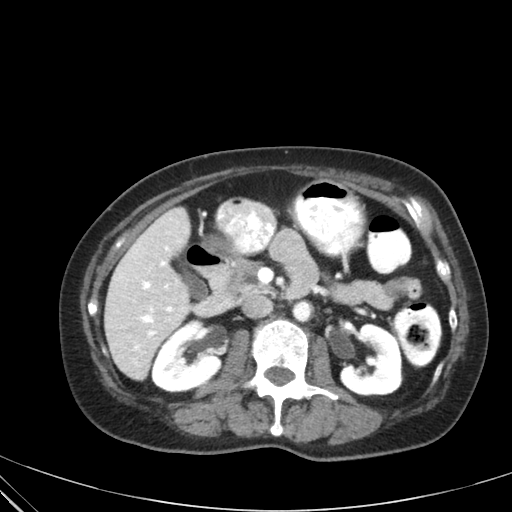
Computed tomography; Image size 512x512; Abdomen
The pancreas is located at 228,258,262,296. The pancreatic tumor is bounded by 243,273,258,285.